Image size 512x512, Slice 90 of 461, CT image, Lower abdomen 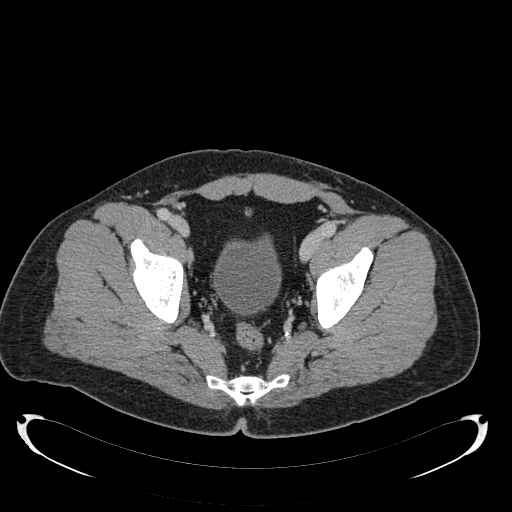

Urinary bladder: <bbox>213, 233, 281, 316</bbox>.